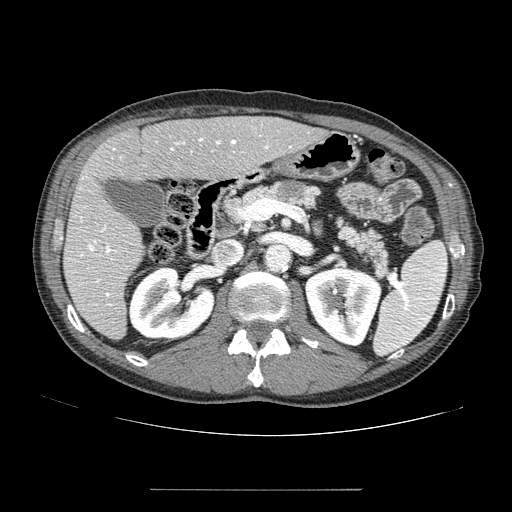
CT scan slice
Segmented structures:
• pancreatic tumor: x1=276 y1=181 x2=305 y2=202
• pancreas: x1=226 y1=180 x2=319 y2=231, x1=337 y1=220 x2=390 y2=275